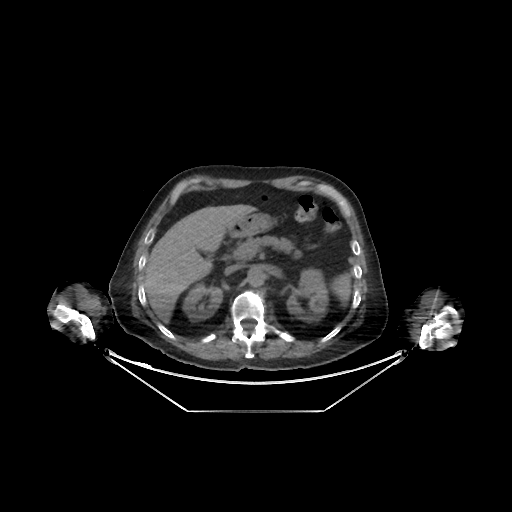 CT
<segmentation>
  <kidney>{"x1": 287, "y1": 266, "x2": 330, "y2": 323}, {"x1": 182, "y1": 283, "x2": 225, "y2": 322}</kidney>
  <liver>{"x1": 141, "y1": 205, "x2": 267, "y2": 322}</liver>
</segmentation>